CT, Abdomen

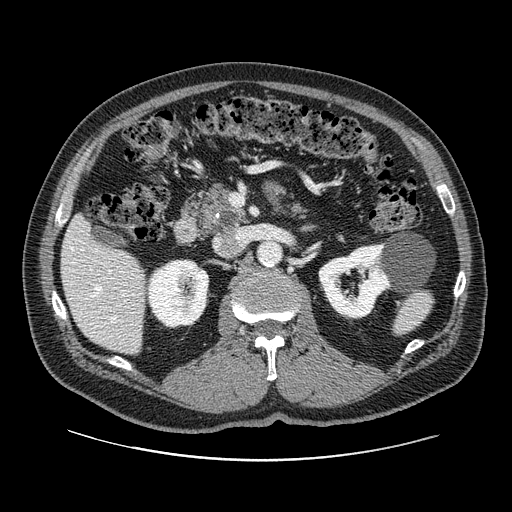

<segmentation>
  <pancreas>(left=264, top=181, right=308, bottom=220), (left=184, top=184, right=247, bottom=234)</pancreas>
  <pancreatic_tumor>(left=220, top=207, right=238, bottom=225)</pancreatic_tumor>
</segmentation>